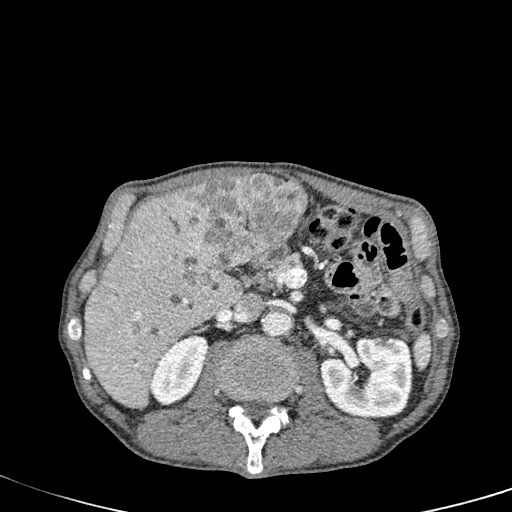
CT scan slice, Image size 512x512
Focal liver lesion: [184,175,307,271], [185,270,208,284].
Liver: [84,190,240,408].
Kidney: [150,336,206,403], [321,339,411,416].